Slice 81 of 155
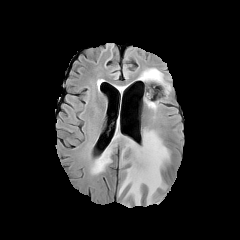
FLAIR MRI.
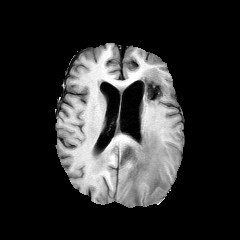
T1-weighted MRI.
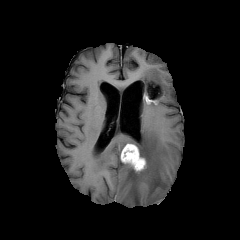
Same slice, post-contrast T1-weighted MR image.
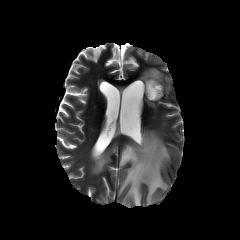
T2-weighted MR.
- enhancing tumor: 121 144 146 171
- edema: 92 130 121 173, 140 68 163 83, 145 96 156 108, 118 130 170 207
- non-enhancing tumor core: 128 148 149 179